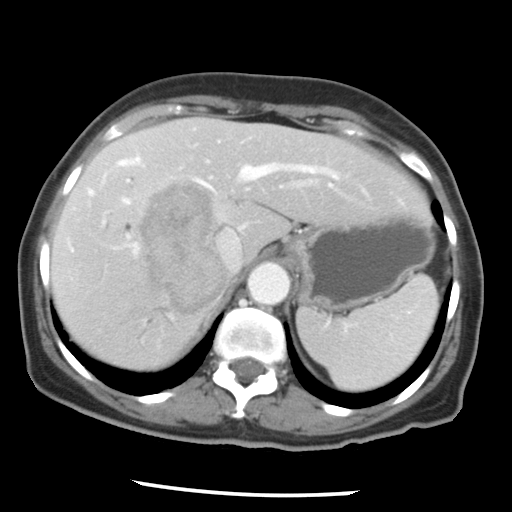

Abdomen, Computed tomography
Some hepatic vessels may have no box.
* hepatic vessel: [113,152,144,169], [67,239,73,251], [237,162,337,190], [219,229,239,268], [194,177,217,194], [217,208,226,219], [120,196,131,204], [124,243,139,254], [102,171,108,183], [238,225,244,229], [84,186,94,195]
* liver tumor: [135,176,226,316]